Slice 36 of 188 | Image width 330 mm | CT | Lower abdomen
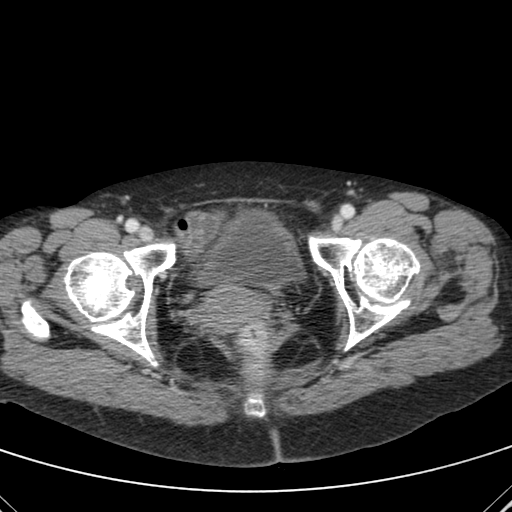

The urinary bladder appears at region(192, 208, 305, 289).